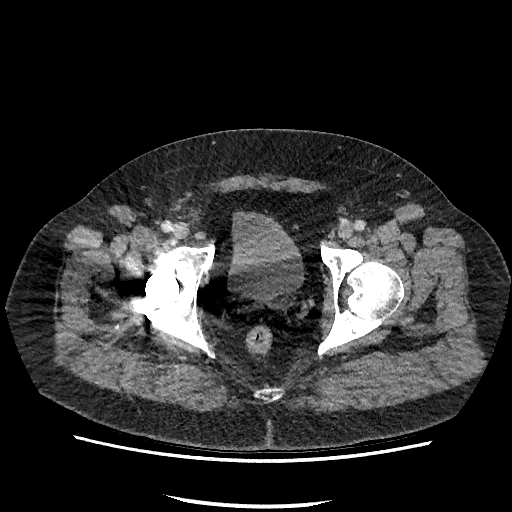 Computed tomography
The urinary bladder is located at left=228, top=211, right=304, bottom=304.